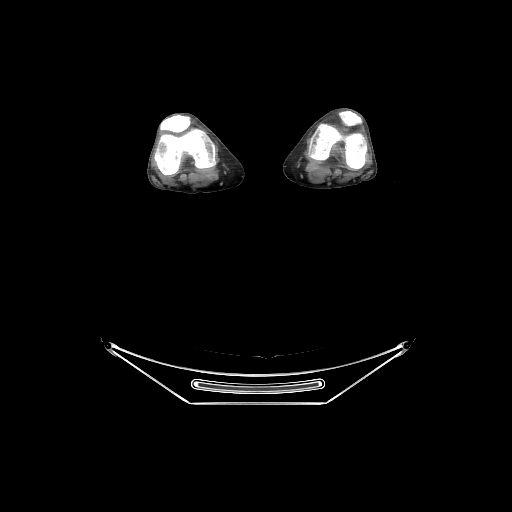

Image size 512x512 | CT slice
• bone: left=309, top=124, right=367, bottom=168; left=339, top=111, right=361, bottom=125; left=154, top=115, right=215, bottom=174